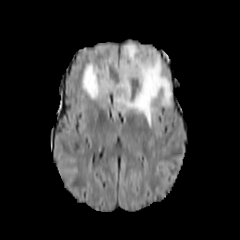
FLAIR MR image.
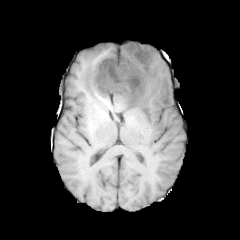
Same slice, T1-weighted MR image.
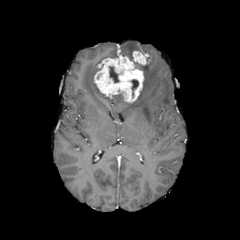
Post-contrast T1-weighted MRI of the same slice.
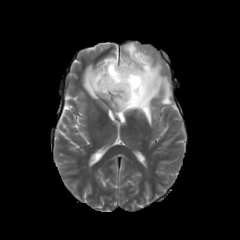
T2-weighted MR image of the same slice.
Brain
Edema at (82, 42, 172, 127).
Enhancing tumor at (132, 51, 149, 65), (94, 55, 143, 103).
Non-enhancing tumor core at (112, 93, 123, 100), (129, 52, 146, 70), (131, 79, 138, 95), (108, 66, 120, 82).